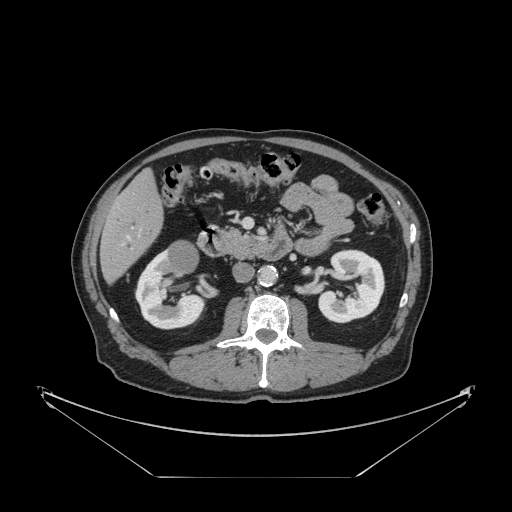 CT slice. Liver. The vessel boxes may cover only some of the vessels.
• hepatic vessel: bbox(127, 236, 129, 239)